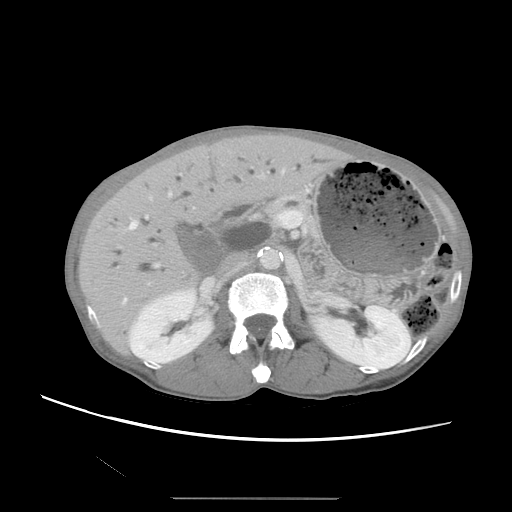 CT scan slice; 512x512 px
Pancreas: 267 193 311 220.